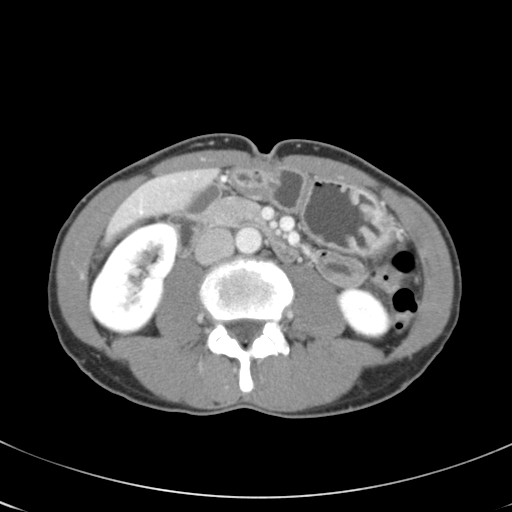 512x512. CT. Liver.

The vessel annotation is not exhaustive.
Hepatic vessel: bounding box 195,175,196,176; 139,209,142,213.